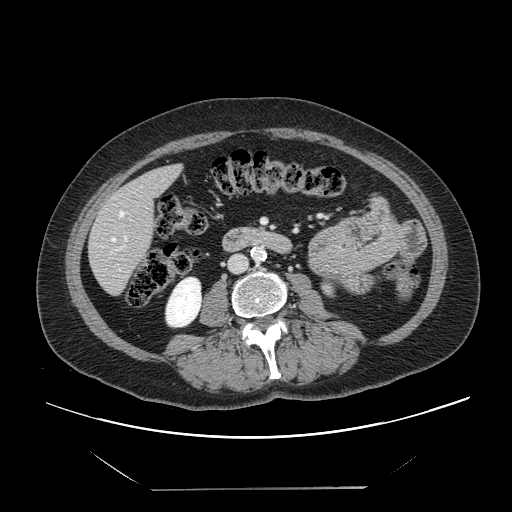 Liver. CT image.
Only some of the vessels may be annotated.
hepatic vessel: [118,268,120,270], [117,210,125,218], [100,246,103,247], [110,237,116,242], [110,235,127,254]